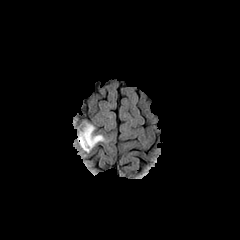
FLAIR MR image.
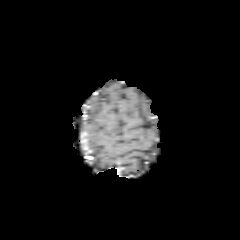
T1-weighted MR image.
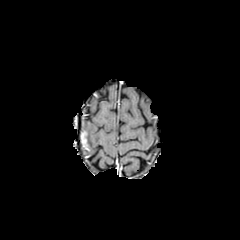
Post-contrast T1-weighted MRI of the same slice.
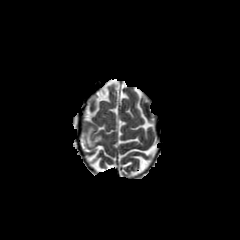
T2-weighted MRI.
Brain | 240x240
{"edema": ["region(77, 124, 104, 152)"], "enhancing_tumor": ["region(81, 132, 88, 150)"]}